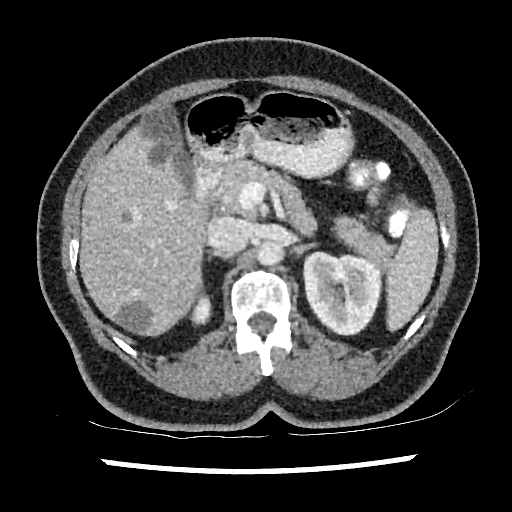

CT slice, 512x512
The liver is located at [80, 128, 207, 335]. 3 focal liver lesion regions are bounded by [115, 302, 150, 331], [151, 147, 167, 163], [121, 213, 131, 222]. 2 kidney regions appear at [196, 300, 208, 321], [304, 252, 380, 334].